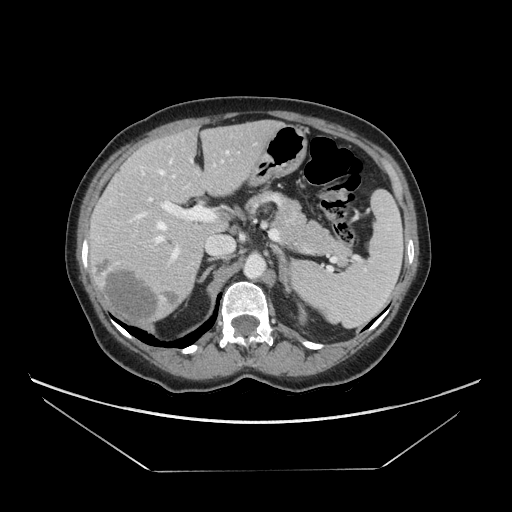 Computed tomography
Annotated regions:
- pancreatic tumor: box=[283, 209, 301, 224]
- pancreas: box=[244, 194, 267, 211]; box=[272, 197, 350, 265]